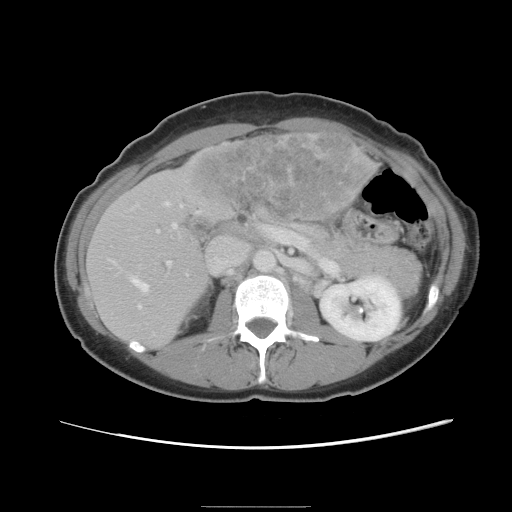 CT | Abdomen
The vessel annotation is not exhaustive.
Liver tumor = 185,135,370,221.
Hepatic vessel = 166,260,170,263; 157,229,158,231; 129,275,148,291; 313,252,335,271; 164,201,168,204; 138,305,140,307; 260,225,310,251; 112,261,116,265; 172,223,176,226; 197,210,199,213; 210,238,249,274.